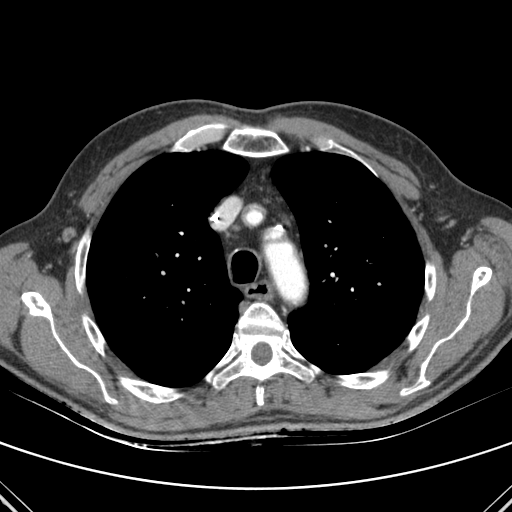
Thorax. CT.
<segmentation>
  <bone>box=[400, 302, 470, 395]; box=[173, 123, 226, 151]; box=[339, 370, 388, 389]; box=[223, 127, 288, 157]; box=[408, 315, 429, 350]; box=[82, 315, 104, 355]; box=[119, 377, 181, 403]; box=[325, 139, 360, 160]; box=[75, 232, 89, 292]; box=[425, 263, 436, 300]; box=[21, 292, 117, 404]; box=[470, 266, 491, 295]; box=[206, 302, 319, 405]</bone>
  <lung>box=[86, 150, 248, 387]; box=[271, 151, 424, 374]</lung>
</segmentation>